Brain
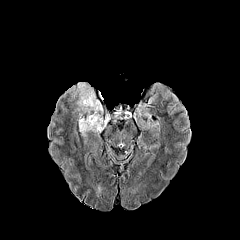
FLAIR MRI.
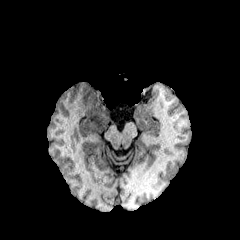
Same slice, T1-weighted MRI.
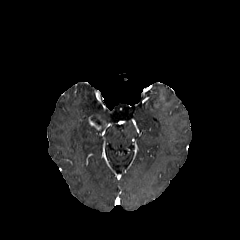
Post-contrast T1-weighted MR.
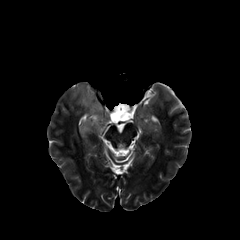
T2-weighted MR image.
edema: [79, 121, 95, 141], [74, 82, 103, 120] | non-enhancing tumor core: [91, 114, 108, 130] | enhancing tumor: [89, 117, 100, 129]